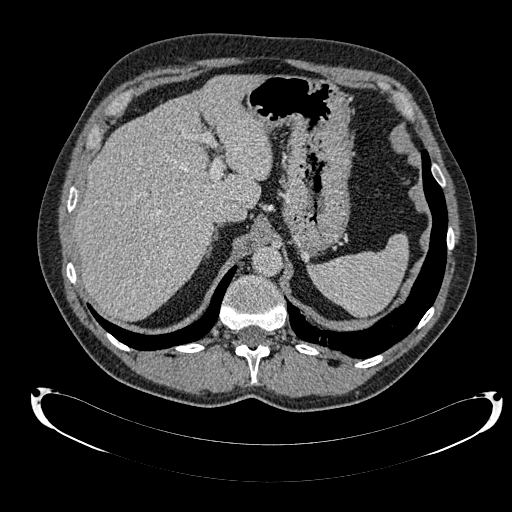

CT; 512x512 px
The liver is bounded by 75 75 271 319.